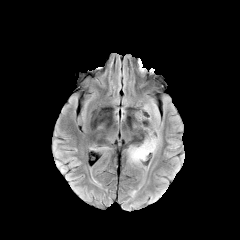
FLAIR MRI.
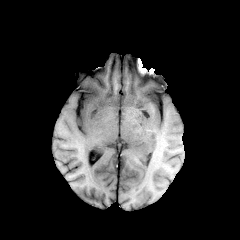
T1-weighted magnetic resonance.
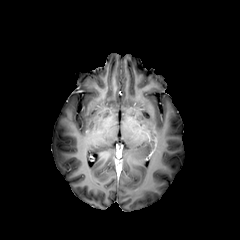
Post-contrast T1-weighted MR.
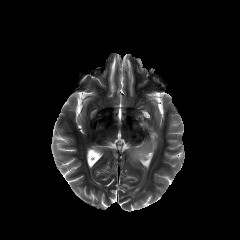
T2-weighted MR image.
Head
Segmented structures:
- edema: l=128, t=132, r=160, b=163; l=143, t=99, r=160, b=123